FLAIR MRI.
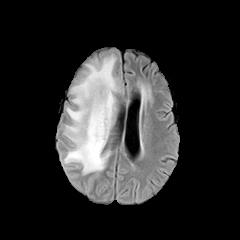
T1-weighted MR image.
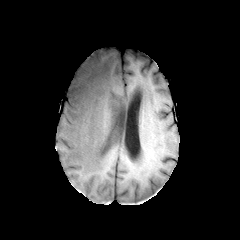
Post-contrast T1-weighted MR.
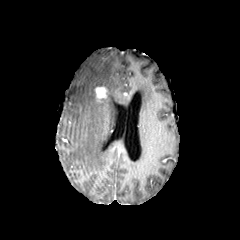
T2-weighted MR.
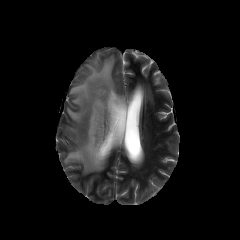
Image size 240x240
Enhancing tumor: bounding box [95,87,107,101].
Edema: bounding box [64,55,117,174].
Non-enhancing tumor core: bounding box [93,84,107,104].